Chest; Image width 360 mm; Computed tomography
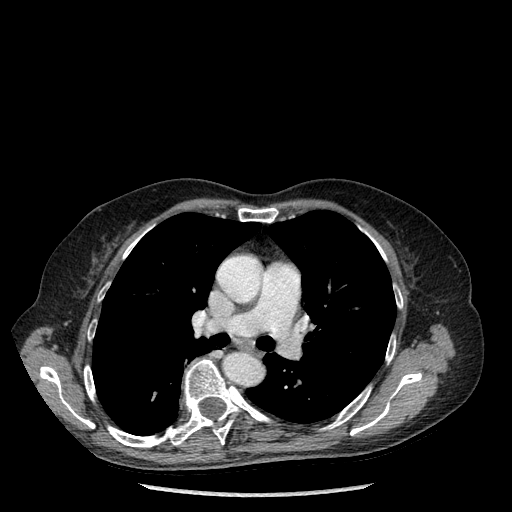 Segmented structures:
• lung: 246, 210, 396, 423; 92, 212, 260, 435
• bone: 321, 386, 371, 430; 107, 359, 270, 447; 386, 335, 395, 363; 123, 228, 148, 258; 350, 371, 421, 435; 98, 283, 108, 301; 393, 285, 403, 308; 87, 320, 96, 339; 365, 231, 387, 260; 39, 366, 95, 428; 238, 208, 278, 222; 84, 365, 95, 400